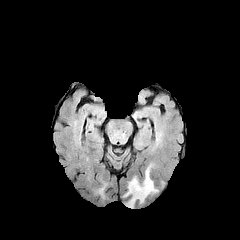
FLAIR magnetic resonance.
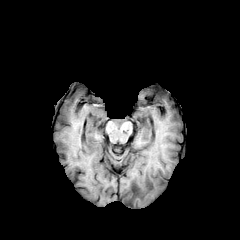
T1-weighted MR of the same slice.
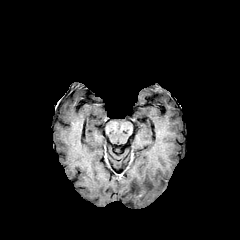
Same slice, post-contrast T1-weighted MRI.
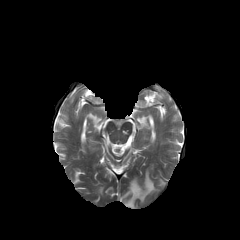
T2-weighted magnetic resonance.
Brain
The edema is located at left=123, top=167, right=158, bottom=207.